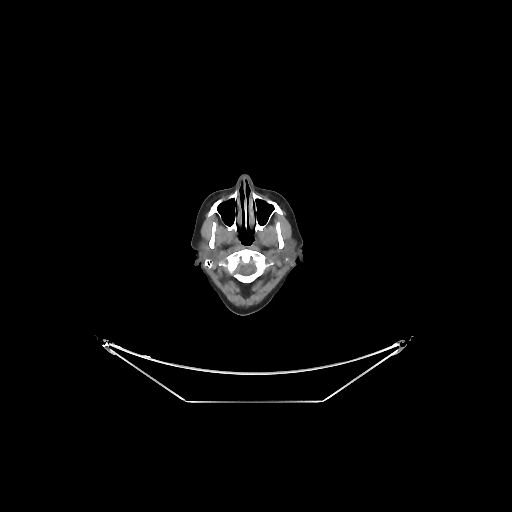
Brain; CT
The brain is at left=235, top=259, right=256, bottom=276.